Head
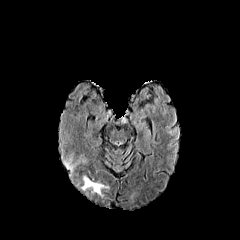
FLAIR magnetic resonance.
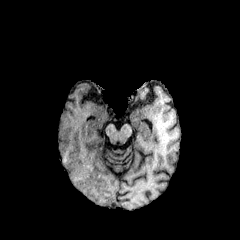
T1-weighted MR image.
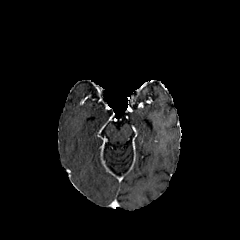
Post-contrast T1-weighted MRI.
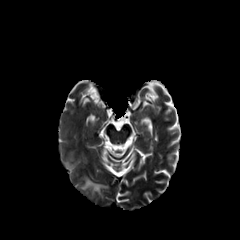
Same slice, T2-weighted MR image.
Edema — box=[81, 176, 108, 196].